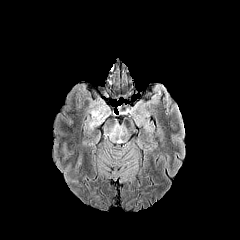
FLAIR magnetic resonance.
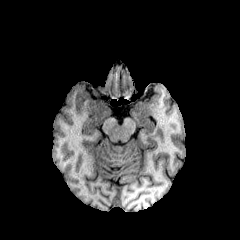
T1-weighted MRI of the same slice.
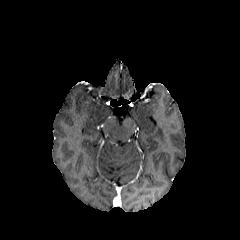
Post-contrast T1-weighted magnetic resonance.
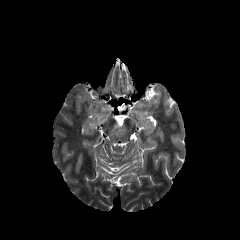
T2-weighted MR image of the same slice.
Head
The edema appears at {"x1": 92, "y1": 110, "x2": 101, "y2": 119}.